Liver, Slice 78/104, Field of view 379x379 mm, CT slice

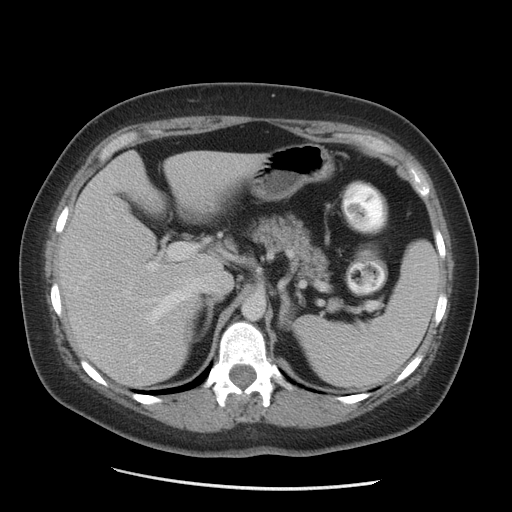

2 liver regions are bounded by x1=165, y1=151, x2=259, y2=209; x1=58, y1=153, x2=223, y2=385.